CT slice
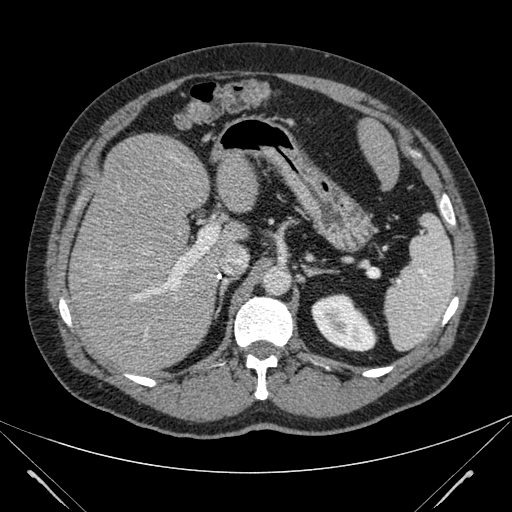
* kidney: x1=312, y1=295, x2=374, y2=350
* liver: x1=217, y1=149, x2=258, y2=211; x1=358, y1=118, x2=398, y2=189; x1=60, y1=134, x2=240, y2=377
* hepatic lesion: x1=101, y1=262, x2=110, y2=274